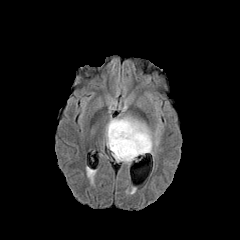
FLAIR MR.
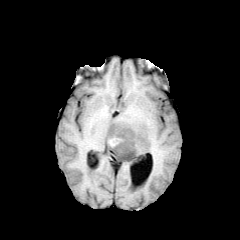
T1-weighted MR.
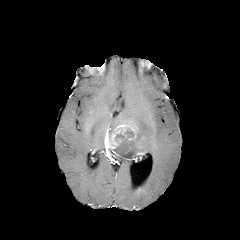
Post-contrast T1-weighted magnetic resonance.
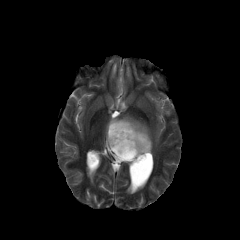
T2-weighted magnetic resonance.
<segmentation>
  <edema>114 156 134 166, 105 98 159 155</edema>
  <non-enhancing_tumor_core>113 133 147 160</non-enhancing_tumor_core>
  <enhancing_tumor>104 120 139 156, 136 141 145 149</enhancing_tumor>
</segmentation>